Image size 240x240
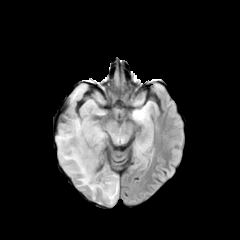
FLAIR magnetic resonance.
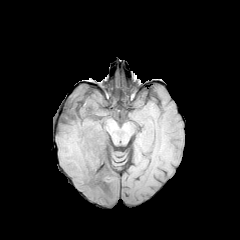
T1-weighted MRI.
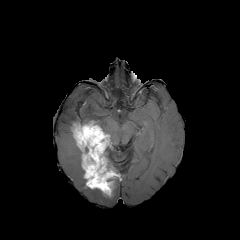
Post-contrast T1-weighted magnetic resonance of the same slice.
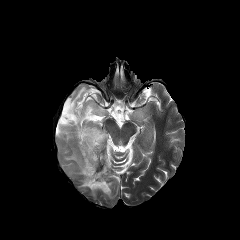
T2-weighted magnetic resonance of the same slice.
3 edema regions appear at (left=90, top=180, right=118, bottom=203), (left=132, top=108, right=146, bottom=121), (left=56, top=85, right=105, bottom=187). 3 non-enhancing tumor core regions are located at (left=70, top=110, right=101, bottom=137), (left=97, top=146, right=107, bottom=171), (left=107, top=178, right=117, bottom=195). The enhancing tumor is at (left=73, top=121, right=118, bottom=195).